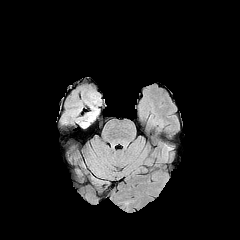
FLAIR MRI.
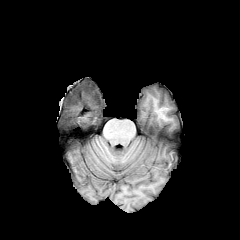
T1-weighted MR of the same slice.
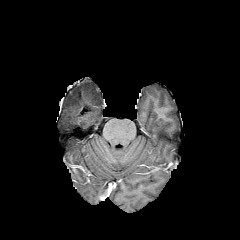
Post-contrast T1-weighted magnetic resonance.
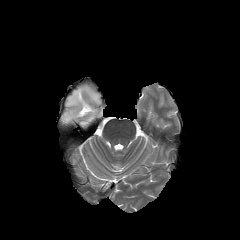
Same slice, T2-weighted MR.
Head
Non-enhancing tumor core — 79,87,99,105; 68,92,82,107.
Edema — 61,91,99,127; 87,88,101,105.